FLAIR MRI.
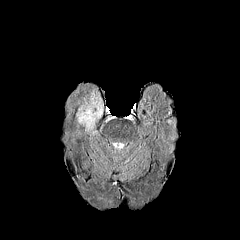
T1-weighted MRI.
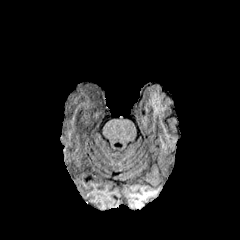
Post-contrast T1-weighted MR image.
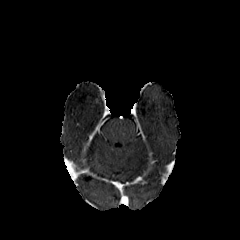
T2-weighted magnetic resonance.
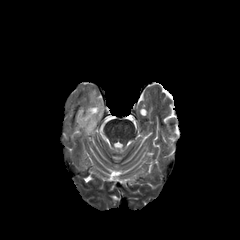
Brain.
3 edema regions appear at l=77, t=111, r=85, b=124; l=85, t=110, r=95, b=131; l=97, t=104, r=103, b=118.